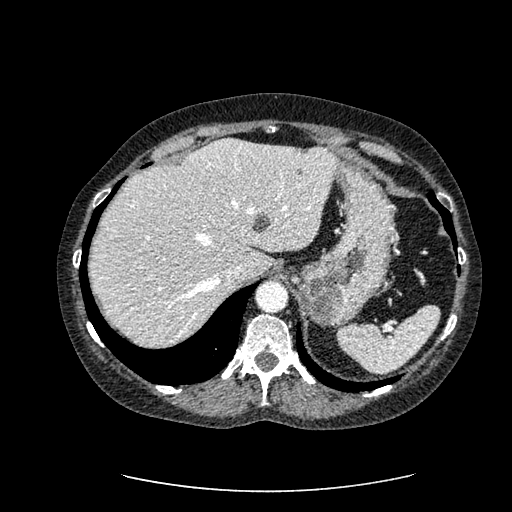

Abdomen | CT scan slice | Image size 512x512
Liver: box=[89, 139, 334, 345].
Hepatic lesion: box=[252, 214, 269, 232]; box=[293, 148, 310, 153].